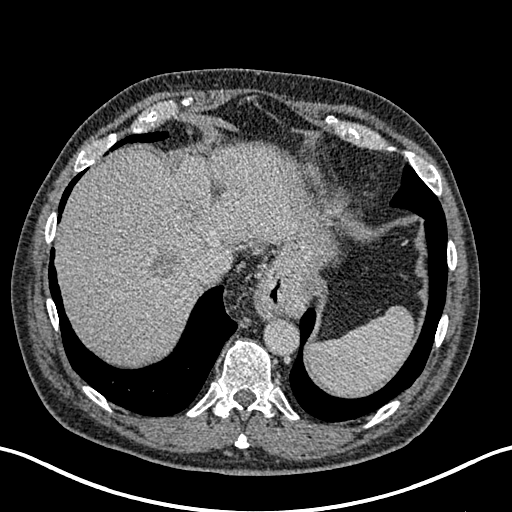

512x512; CT
Annotated regions:
* liver lesion: x1=209 y1=186 x2=220 y2=197, x1=177 y1=196 x2=213 y2=218, x1=149 y1=246 x2=183 y2=279
* liver: x1=57 y1=144 x2=336 y2=362